Image size 37x50, MR

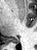

<segmentation>
  <posterior_hippocampus>box=[7, 38, 19, 44]</posterior_hippocampus>
</segmentation>